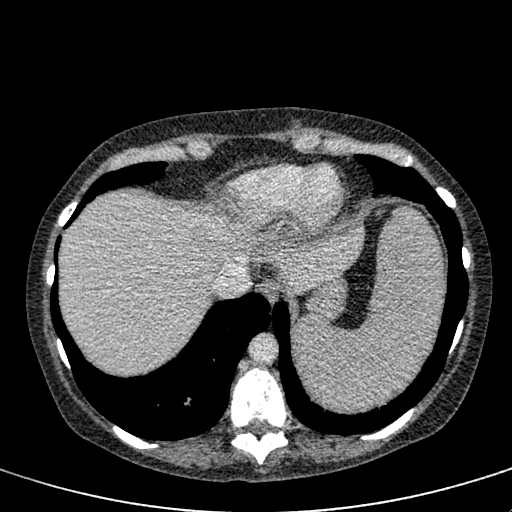 Computed tomography; 512x512
Liver: {"x1": 60, "y1": 194, "x2": 260, "y2": 374}, {"x1": 274, "y1": 227, "x2": 365, "y2": 295}.
Liver lesion: {"x1": 185, "y1": 228, "x2": 215, "y2": 248}.